Liver, CT slice
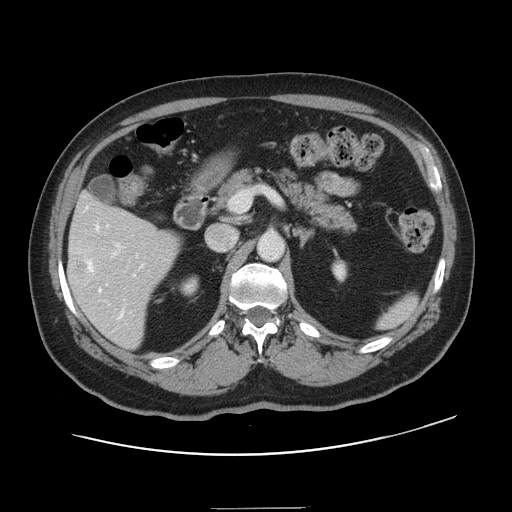
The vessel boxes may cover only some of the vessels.
Findings:
• hepatic vessel: {"x1": 116, "y1": 244, "x2": 121, "y2": 248}, {"x1": 113, "y1": 252, "x2": 116, "y2": 255}, {"x1": 98, "y1": 288, "x2": 100, "y2": 291}, {"x1": 140, "y1": 265, "x2": 142, "y2": 267}, {"x1": 87, "y1": 260, "x2": 92, "y2": 271}, {"x1": 86, "y1": 206, "x2": 87, "y2": 208}, {"x1": 133, "y1": 274, "x2": 134, "y2": 275}, {"x1": 118, "y1": 310, "x2": 122, "y2": 318}, {"x1": 96, "y1": 225, "x2": 98, "y2": 231}